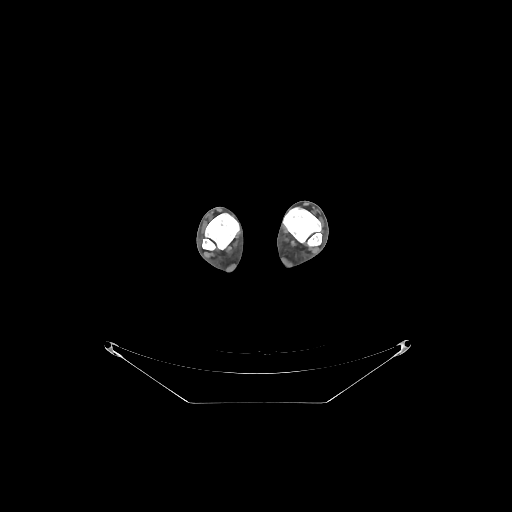 CT image | 512x512
Bone at 202 213 239 250, 283 208 321 246.